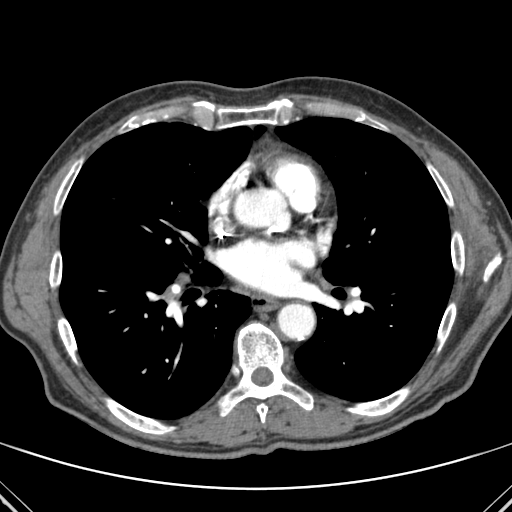

Chest; CT slice

The principal 15 bone regions (of 17) are located at (123,114,153,127), (49,251,61,287), (218,323,313,422), (217,99,292,128), (484,254,501,280), (347,388,409,416), (438,303,455,350), (428,164,453,206), (58,318,76,362), (105,399,174,434), (54,160,81,214), (193,101,215,111), (166,300,182,323), (353,112,385,128), (451,231,464,273). 2 lung regions are bounded by (275,117,453,401), (59,122,265,418).